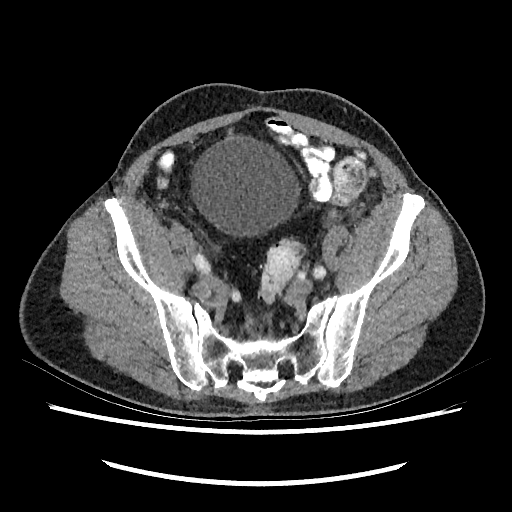

Lower abdomen. CT image. 512x512.
urinary bladder: <box>191,131,301,236</box>